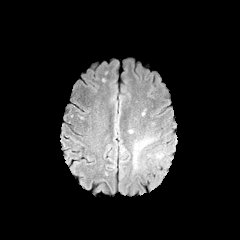
FLAIR MR.
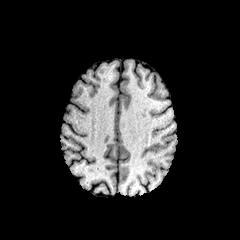
Same slice, T1-weighted MR image.
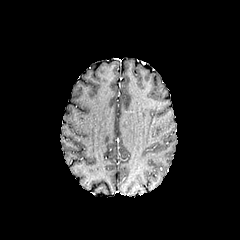
Post-contrast T1-weighted MRI.
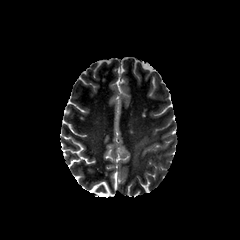
T2-weighted MR image.
Head
edema:
  - l=133, t=137, r=151, b=169